240x240, Field of view 240 mm wide, 1.00 mm slice spacing, Brain, Slice index 64
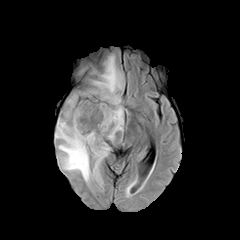
FLAIR MR.
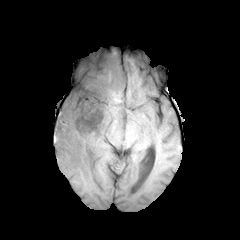
T1-weighted MRI.
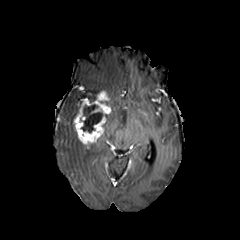
Post-contrast T1-weighted magnetic resonance.
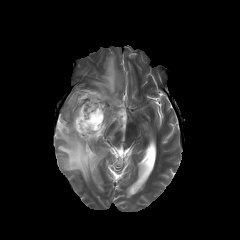
T2-weighted MRI of the same slice.
The enhancing tumor lies within (x1=73, y1=91, x2=110, y2=145). The edema is at (x1=55, y1=56, x2=125, y2=181). 2 non-enhancing tumor core regions are bounded by (x1=82, y1=104, x2=102, y2=132), (x1=76, y1=89, x2=109, y2=110).